FLAIR MR image.
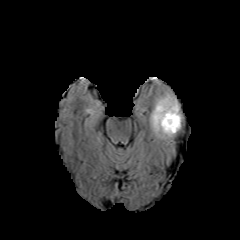
T1-weighted MR.
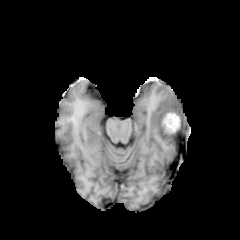
Post-contrast T1-weighted magnetic resonance.
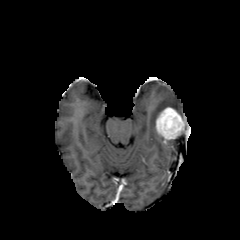
T2-weighted magnetic resonance.
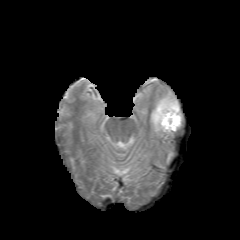
- enhancing tumor: <bbox>163, 113, 179, 131</bbox>
- non-enhancing tumor core: <bbox>157, 102, 165, 113</bbox>, <bbox>160, 113, 173, 132</bbox>
- edema: <bbox>149, 90, 183, 143</bbox>